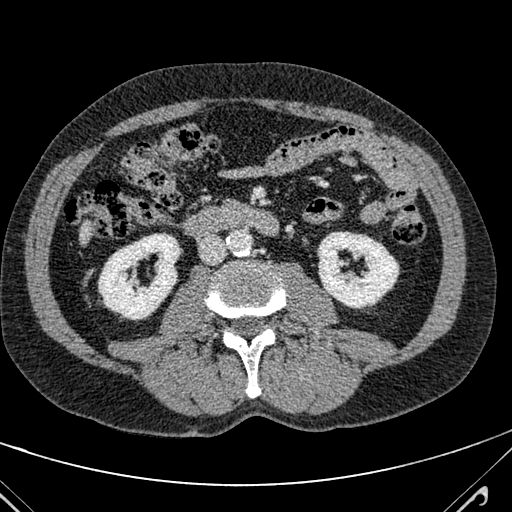
Abdomen; CT
Liver: 80:220:92:241.